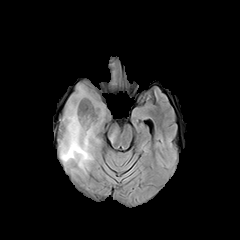
FLAIR MR.
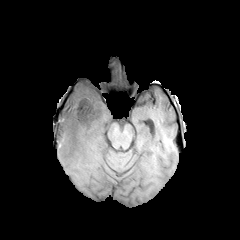
Same slice, T1-weighted magnetic resonance.
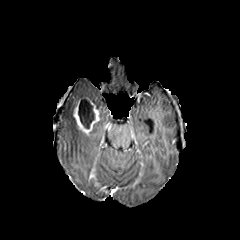
Same slice, post-contrast T1-weighted magnetic resonance.
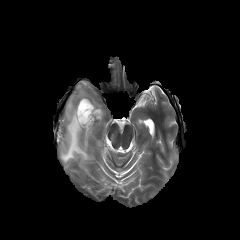
T2-weighted MR image of the same slice.
Brain
2 enhancing tumor regions are bounded by [73,105,94,135], [92,103,100,119]. The edema appears at [58,86,106,173]. The non-enhancing tumor core is located at [74,100,101,127].